Abdomen. Computed tomography.
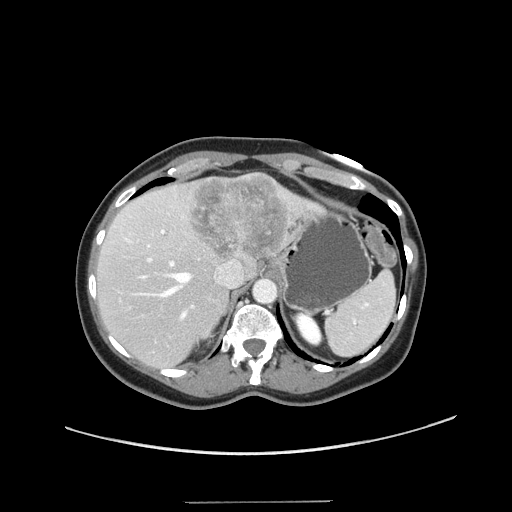 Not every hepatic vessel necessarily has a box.
Liver tumor: (left=187, top=174, right=289, bottom=259).
Hepatic vessel: (left=214, top=260, right=242, bottom=288), (left=170, top=261, right=173, bottom=264), (left=181, top=311, right=185, bottom=317), (left=191, top=305, right=193, bottom=307), (left=158, top=286, right=178, bottom=296), (left=141, top=275, right=145, bottom=277), (left=172, top=273, right=189, bottom=285), (left=162, top=230, right=163, bottom=231), (left=148, top=258, right=150, bottom=260), (left=140, top=293, right=153, bottom=294).